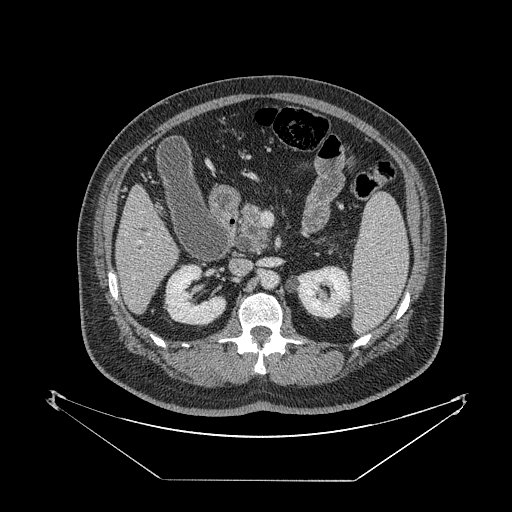

Image size 512x512 | Abdomen | CT slice
Annotated regions:
* pancreas: 236, 206, 268, 251